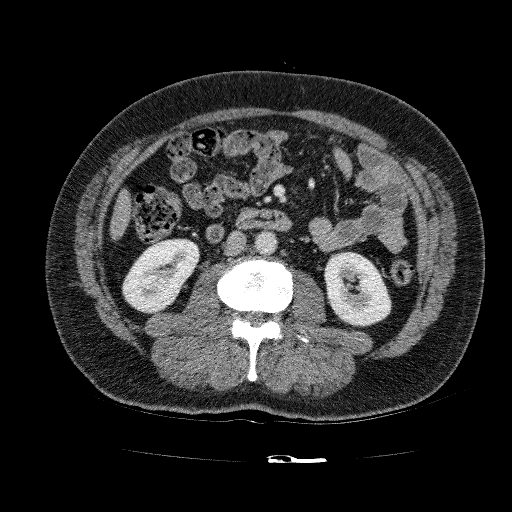

Abdomen, CT image
kidney: l=123, t=239, r=198, b=312; l=325, t=252, r=390, b=325 | liver: l=110, t=189, r=131, b=239